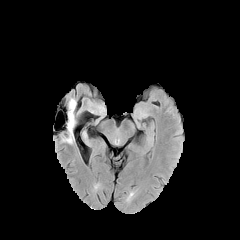
FLAIR MR image.
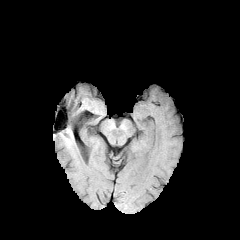
T1-weighted MR of the same slice.
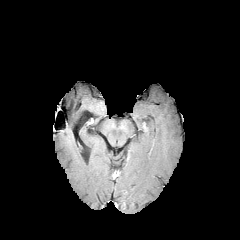
Post-contrast T1-weighted magnetic resonance.
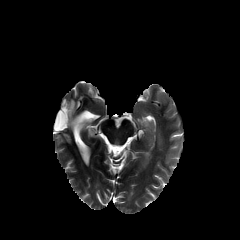
T2-weighted MR of the same slice.
Annotated regions:
- edema: rect(67, 98, 79, 142)